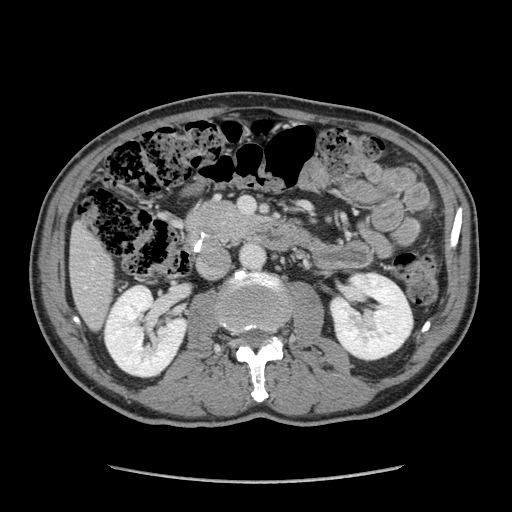

Computed tomography

<segmentation>
  <pancreas>183 198 261 246</pancreas>
</segmentation>